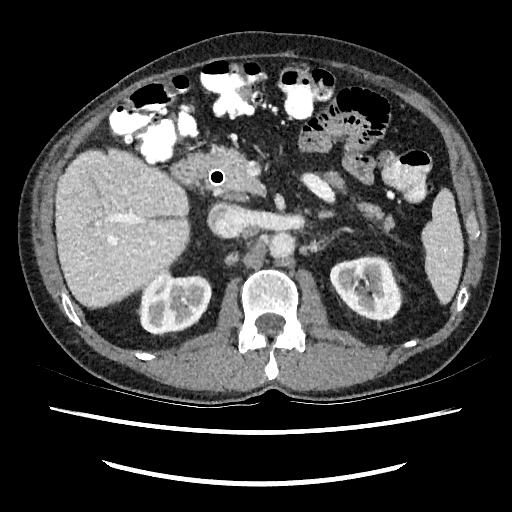
CT scan slice. 512x512.

Kidney = <box>141,273,210,333</box>, <box>330,258,399,319</box>.
Liver = <box>55,147,188,306</box>.